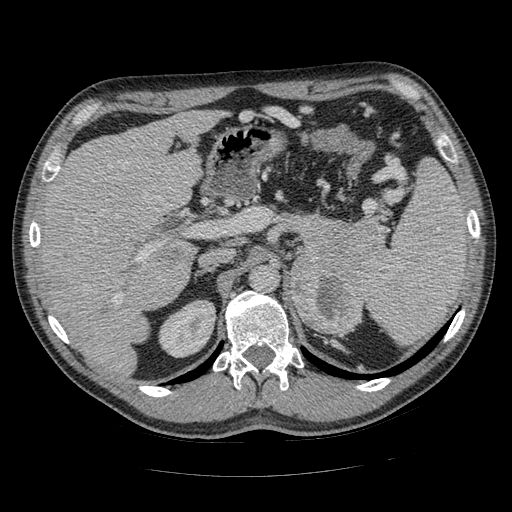

512x512; CT slice
Pancreatic tumor = left=290, top=256, right=362, bottom=333.
Pancreas = left=297, top=217, right=381, bottom=290.